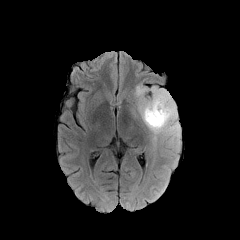
FLAIR MRI.
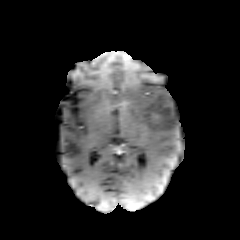
T1-weighted MR of the same slice.
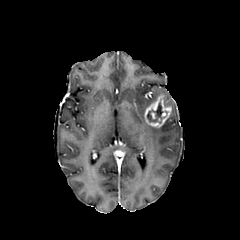
Post-contrast T1-weighted magnetic resonance of the same slice.
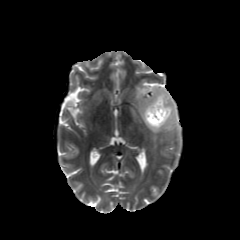
T2-weighted MR of the same slice.
Brain
Non-enhancing tumor core at box=[147, 103, 162, 122].
Enhancing tumor at box=[144, 93, 172, 128].
Edema at box=[134, 83, 181, 157].